CT slice

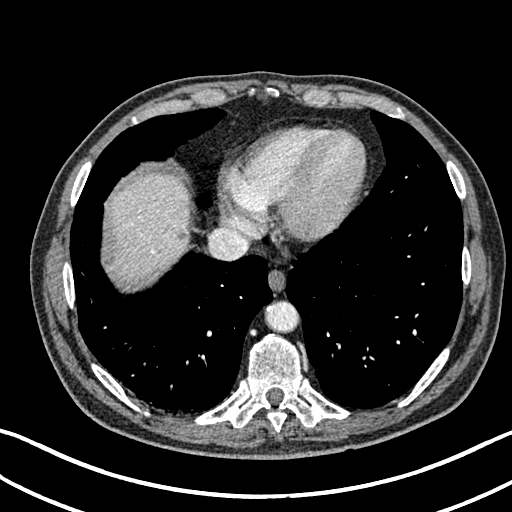 The liver lesion is bounded by bbox(176, 231, 184, 239). The liver is at bbox(111, 175, 188, 281).